Slice 59/155 | Brain | Field of view 240 mm wide, 1.00 mm slice spacing
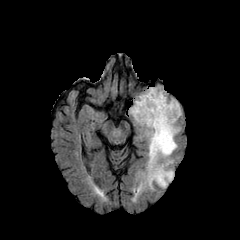
FLAIR MR.
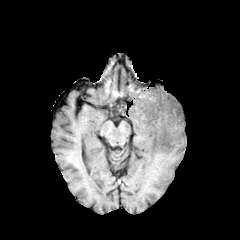
T1-weighted MR image.
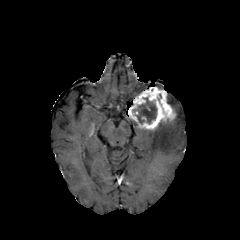
Post-contrast T1-weighted MRI.
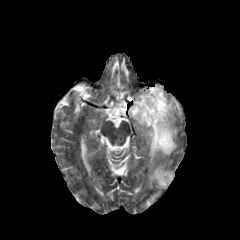
T2-weighted magnetic resonance.
• non-enhancing tumor core: bbox=[137, 98, 156, 123]
• enhancing tumor: bbox=[128, 87, 176, 130]
• edema: bbox=[148, 165, 173, 186]; bbox=[146, 98, 181, 169]